Computed tomography
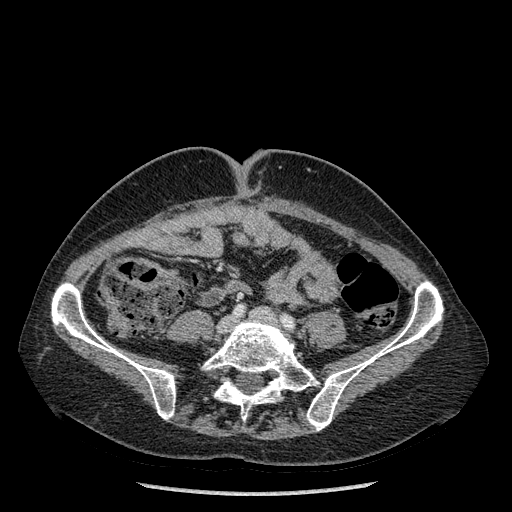
{
  "bone": [
    "x1=306 y1=280 x2=443 y2=430",
    "x1=51 y1=282 x2=175 y2=419",
    "x1=202 y1=316 x2=319 y2=420"
  ]
}